CT; Image size 512x512; Slice 9 of 127 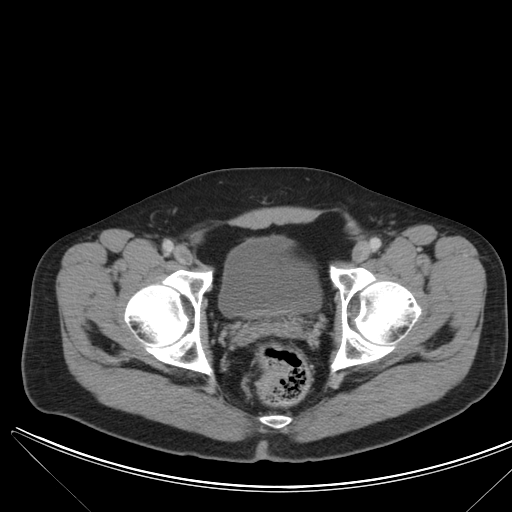

Colon tumor at (259, 364, 287, 392).